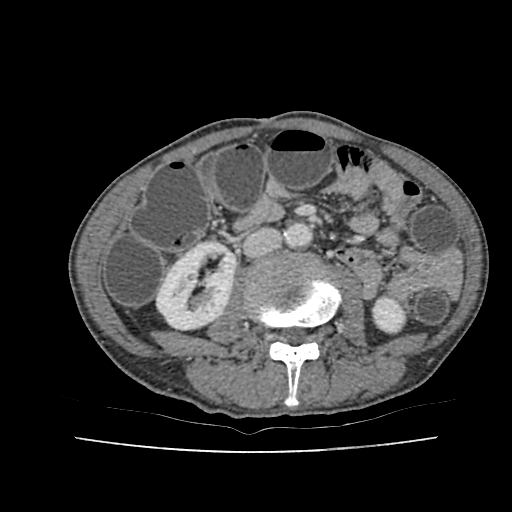 512x512 px | CT | Abdomen
Kidney — l=157, t=243, r=235, b=329; l=374, t=298, r=403, b=330.